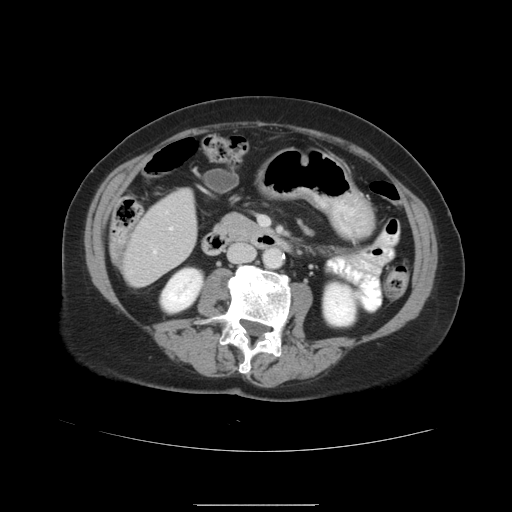 CT scan slice
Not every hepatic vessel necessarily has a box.
- hepatic vessel: <bbox>170, 227, 172, 230</bbox>, <bbox>166, 212, 168, 213</bbox>, <bbox>154, 250, 156, 253</bbox>, <bbox>130, 271, 133, 273</bbox>